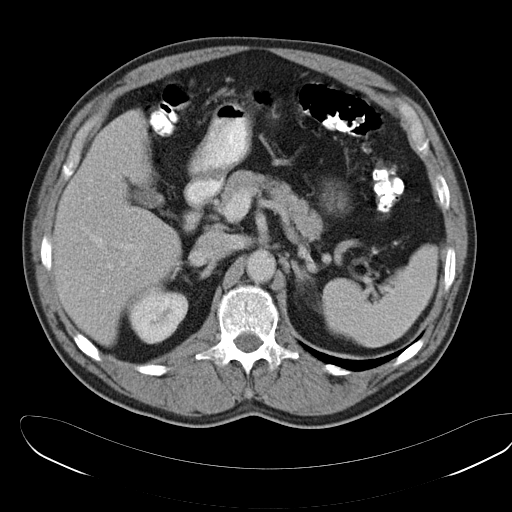
512x512 px | CT
Spleen = {"x1": 324, "y1": 247, "x2": 435, "y2": 347}.